Field of view 240 mm wide, 1.00 mm slice spacing, Head
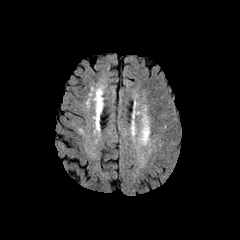
FLAIR MR image.
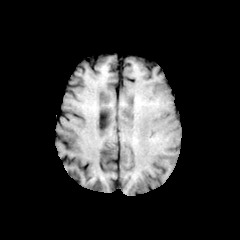
Same slice, T1-weighted MR.
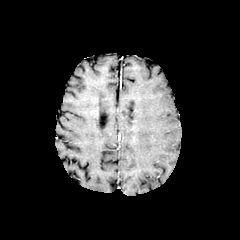
Post-contrast T1-weighted magnetic resonance of the same slice.
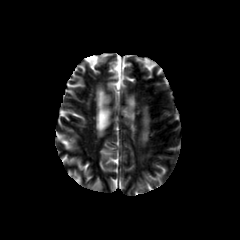
Same slice, T2-weighted MR image.
{"edema": ["[140,108,149,144]"]}